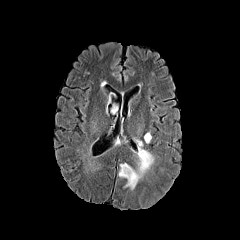
FLAIR MR image.
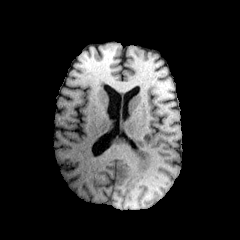
Same slice, T1-weighted magnetic resonance.
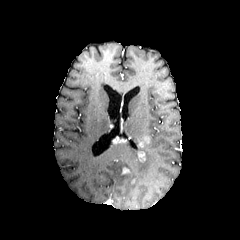
Post-contrast T1-weighted MR of the same slice.
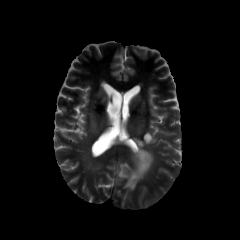
T2-weighted magnetic resonance.
Head.
{
  "edema": [
    "(143, 130, 155, 145)",
    "(118, 148, 153, 190)"
  ],
  "enhancing_tumor": [
    "(136, 150, 145, 161)",
    "(112, 136, 124, 144)"
  ]
}